CT image 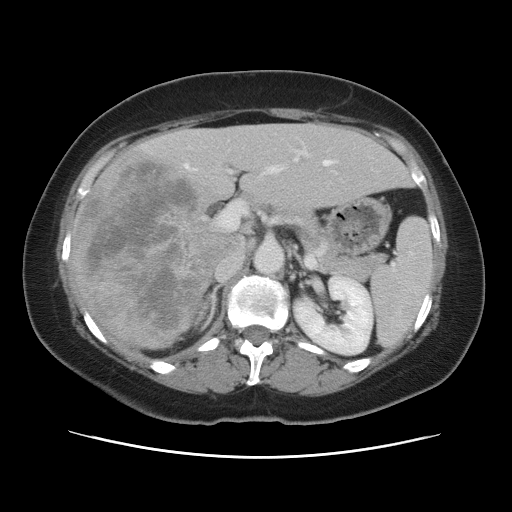

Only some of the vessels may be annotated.
Annotated regions:
• liver tumor: 76 152 207 344
• hepatic vessel: 185 164 189 167, 228 170 230 172, 263 166 282 173, 314 250 322 252, 215 200 247 232, 216 257 242 280, 324 160 335 166, 295 146 305 161